240x240; Brain
FLAIR MR.
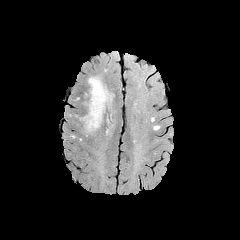
T1-weighted MR image.
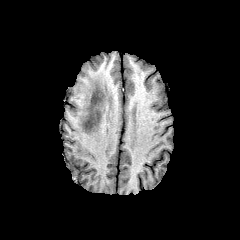
Post-contrast T1-weighted magnetic resonance.
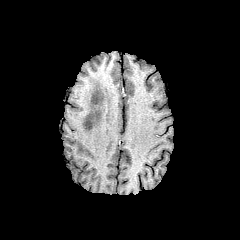
T2-weighted MR.
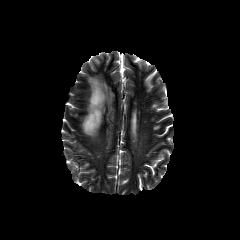
{
  "edema": [
    "<box>82,75,112,135</box>"
  ],
  "non-enhancing_tumor_core": [
    "<box>91,94,98,104</box>",
    "<box>84,114,94,129</box>"
  ]
}